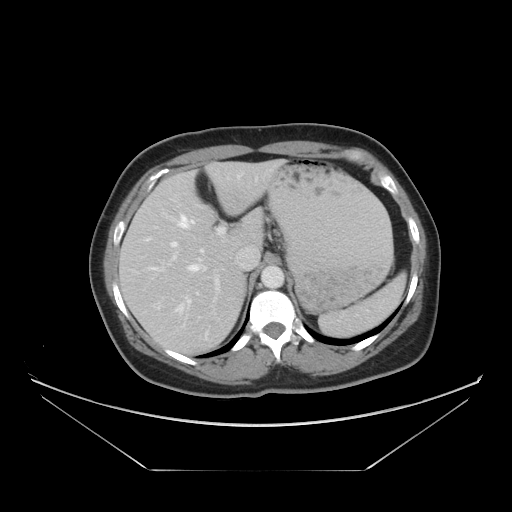

CT slice. Liver.
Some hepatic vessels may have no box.
{"hepatic_vessel": ["rect(171, 242, 177, 246)", "rect(200, 250, 202, 251)", "rect(195, 204, 202, 207)", "rect(191, 267, 196, 268)"]}